Brain, Slice 106 of 155
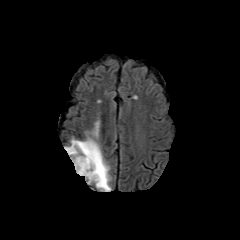
FLAIR magnetic resonance.
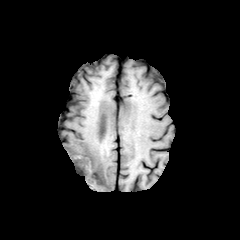
Same slice, T1-weighted MR.
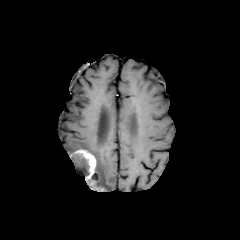
Post-contrast T1-weighted magnetic resonance.
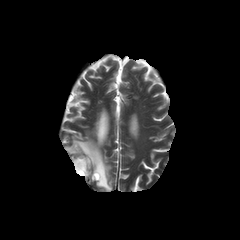
T2-weighted MR image of the same slice.
Non-enhancing tumor core = [71, 152, 89, 176].
Enhancing tumor = [75, 150, 95, 179].
Edema = [66, 137, 111, 190].